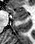

MR image. Hippocampus.

anterior_hippocampus:
  - rect(7, 8, 28, 20)